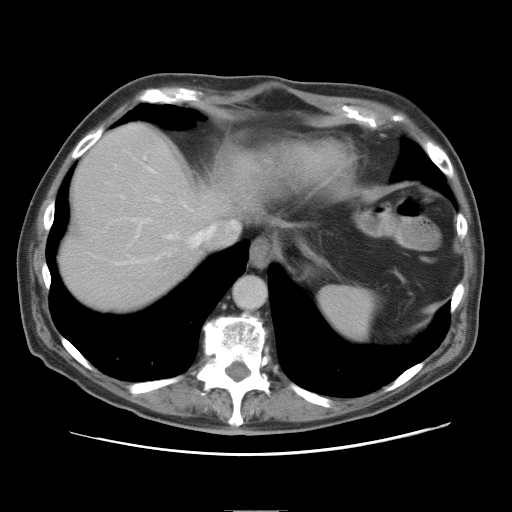
512x512 px | CT
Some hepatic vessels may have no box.
<segmentation>
  <hepatic_vessel>region(168, 233, 177, 238); region(155, 258, 157, 259); region(149, 169, 153, 172); region(154, 197, 157, 199); region(133, 219, 147, 237); region(189, 226, 215, 248); region(117, 257, 142, 264); region(168, 254, 170, 255)</hepatic_vessel>
</segmentation>